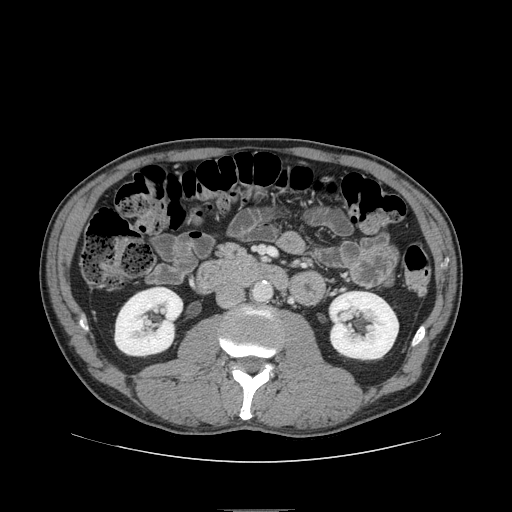
CT. 512x512.
• pancreas: 217, 243, 247, 258